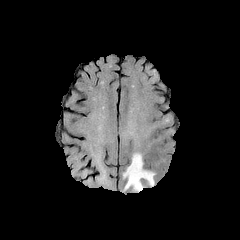
FLAIR MR.
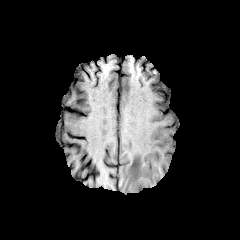
T1-weighted MR of the same slice.
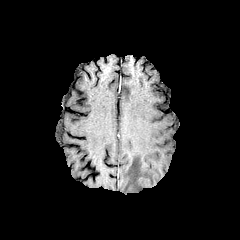
Post-contrast T1-weighted MRI.
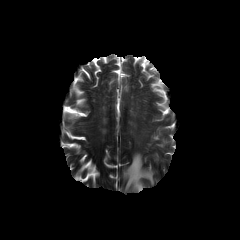
T2-weighted MR image.
Edema — [x1=123, y1=154, x2=154, y2=191].